FLAIR MRI.
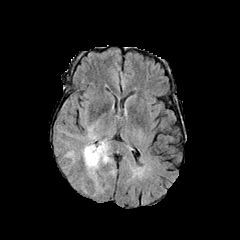
T1-weighted MR image.
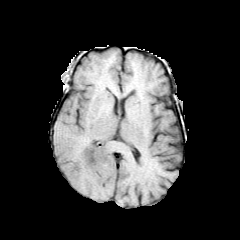
Post-contrast T1-weighted MRI.
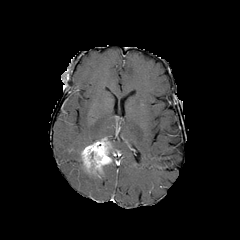
T2-weighted MR.
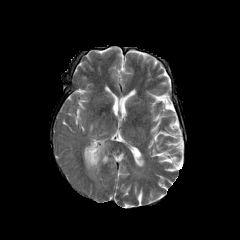
Brain.
The enhancing tumor is at <bbox>82, 138, 111, 176</bbox>. 3 edema regions appear at <bbox>84, 168, 104, 193</bbox>, <bbox>72, 119, 101, 161</bbox>, <bbox>104, 140, 113, 165</bbox>.